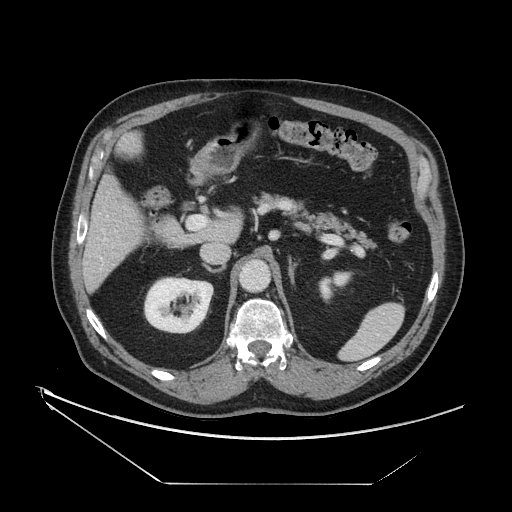
Computed tomography. 2 pancreas regions are bounded by box=[292, 200, 375, 248]; box=[256, 192, 282, 205].